Slice 93/155; 240x240 px
FLAIR magnetic resonance.
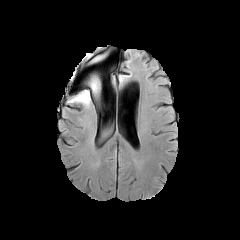
T1-weighted MR.
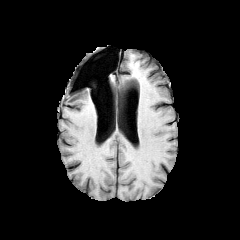
Post-contrast T1-weighted magnetic resonance.
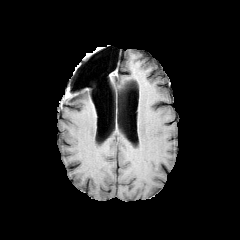
T2-weighted magnetic resonance.
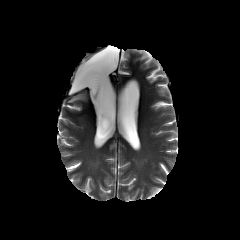
Findings:
- edema: [90,56,101,62], [68,74,101,107]